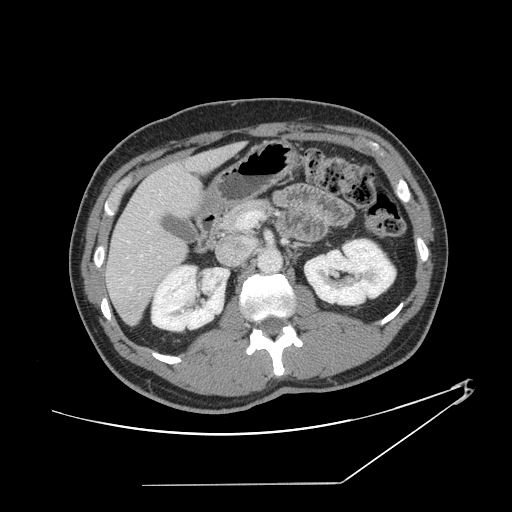
CT, Liver
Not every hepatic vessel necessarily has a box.
6 hepatic vessel regions are located at (130, 287, 131, 289), (127, 242, 129, 243), (127, 254, 128, 257), (143, 280, 144, 282), (150, 212, 152, 215), (140, 255, 141, 256).